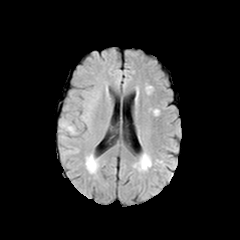
FLAIR MR.
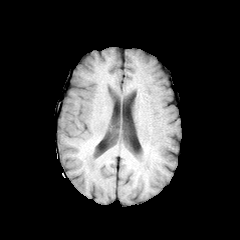
Same slice, T1-weighted MR image.
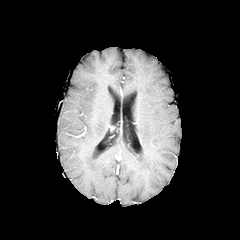
Post-contrast T1-weighted MR.
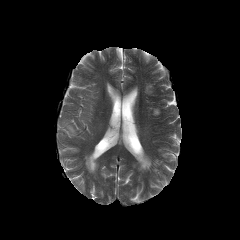
Same slice, T2-weighted magnetic resonance.
Head
Edema: x1=59, y1=121, x2=76, y2=134.